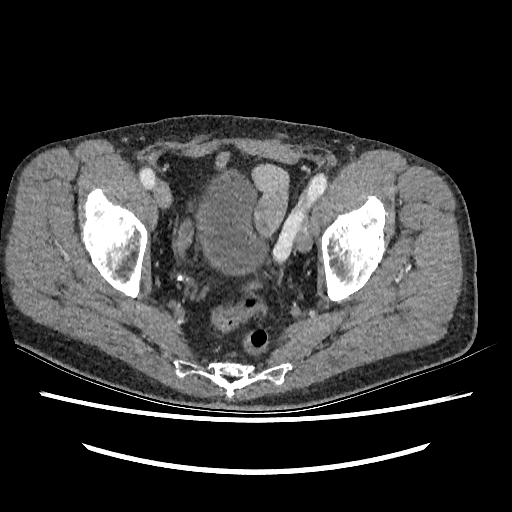 CT slice, Lower abdomen

Urinary bladder: <bbox>199, 176, 266, 274</bbox>.